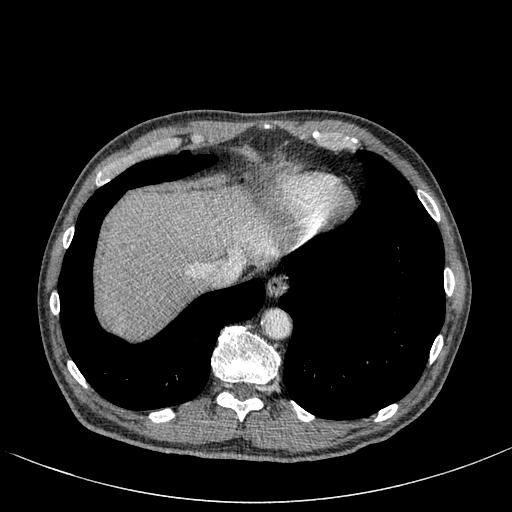

CT image | 512x512 px
Findings:
* focal liver lesion: <bbox>106, 314, 116, 330</bbox>
* liver: <bbox>96, 191, 277, 337</bbox>